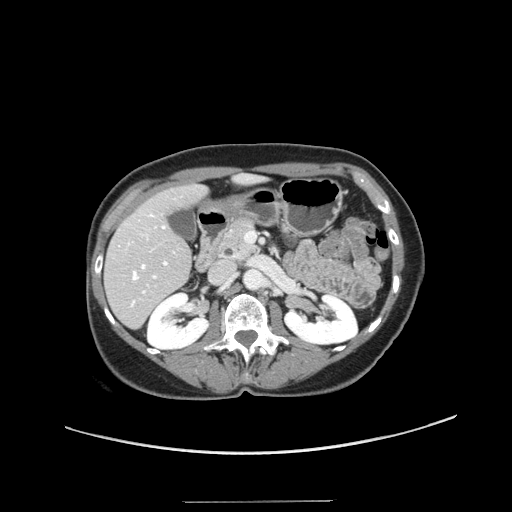
Abdomen, CT slice

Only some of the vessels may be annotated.
Segmented structures:
- hepatic vessel: x1=132 y1=300 x2=134 y2=304, x1=153 y1=275 x2=155 y2=277, x1=163 y1=226 x2=164 y2=227, x1=142 y1=265 x2=144 y2=267, x1=150 y1=214 x2=153 y2=216, x1=164 y1=262 x2=166 y2=263, x1=132 y1=272 x2=138 y2=279, x1=143 y1=290 x2=144 y2=292